Magnetic resonance | Medial temporal lobe
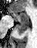
{"anterior_hippocampus": ["8 9 28 22"], "posterior_hippocampus": ["15 23 28 35"]}